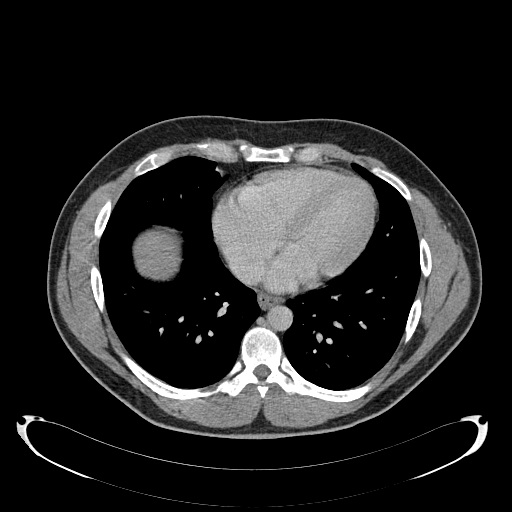
Computed tomography
liver:
  - bbox(134, 233, 177, 276)